Brain; Slice 109/155
FLAIR MR image.
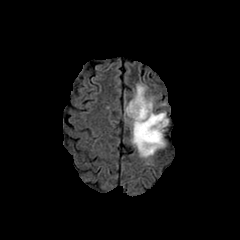
T1-weighted MRI.
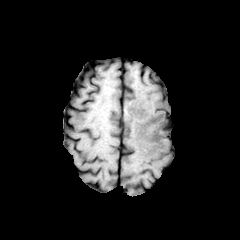
Post-contrast T1-weighted MRI.
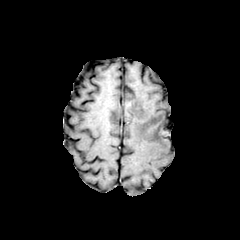
T2-weighted MR.
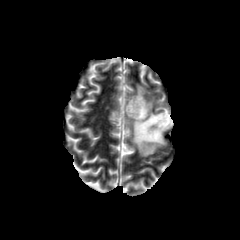
Non-enhancing tumor core at region(142, 115, 168, 141).
Edema at region(125, 84, 169, 160).